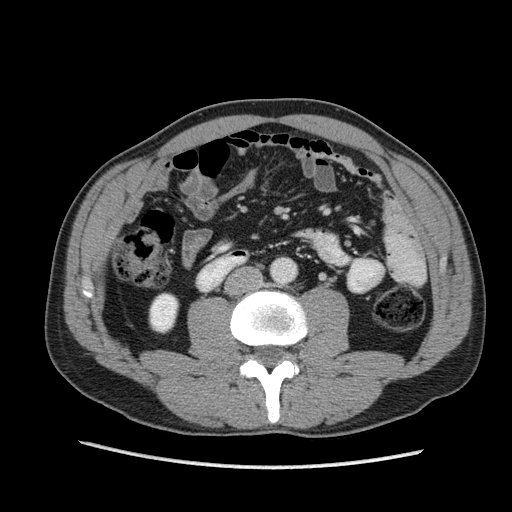 Computed tomography | Abdomen
The kidney appears at x1=151, y1=294, x2=176, y2=330.